Slice 136/322, Image width 417 mm, CT 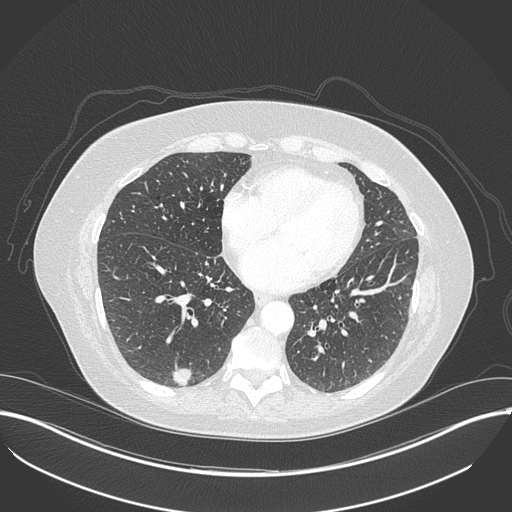
lung tumor: box=[172, 365, 191, 385]